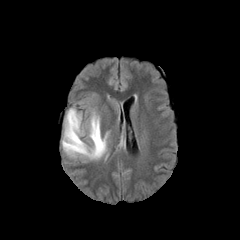
FLAIR MR image.
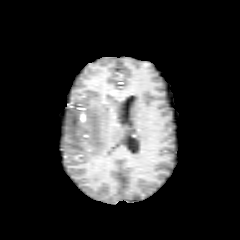
T1-weighted MRI.
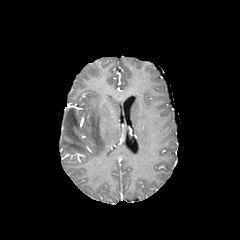
Post-contrast T1-weighted magnetic resonance.
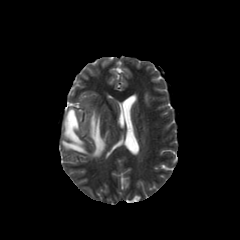
T2-weighted MRI.
The edema is bounded by bbox(62, 108, 107, 158).